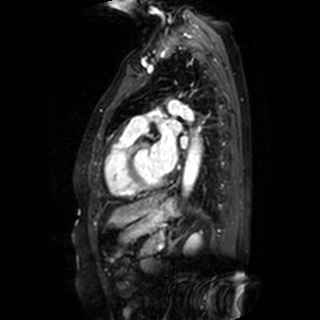
MR image. 3 left atrium regions are located at <bbox>153, 131, 176, 171</bbox>, <bbox>172, 121, 181, 129</bbox>, <bbox>180, 136, 186, 148</bbox>.